CT image; Abdomen; 512x512
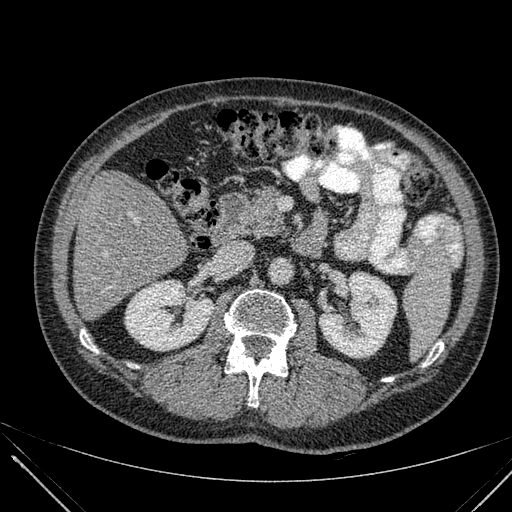

Kidney: box=[125, 281, 213, 350]; box=[319, 273, 396, 357].
Liver: box=[73, 170, 189, 321].